Slice index 448. CT slice.
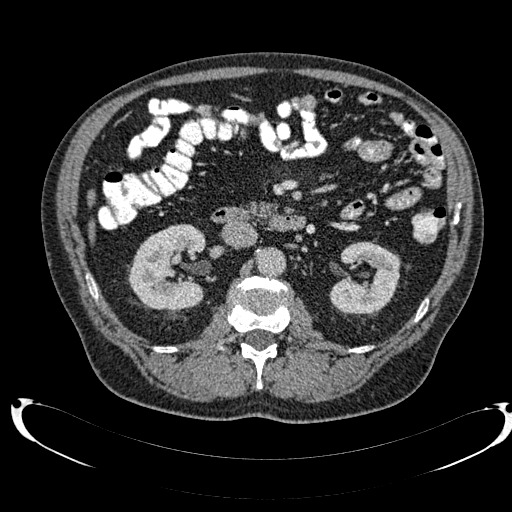

liver:
  - {"x1": 88, "y1": 189, "x2": 95, "y2": 206}
  - {"x1": 89, "y1": 221, "x2": 95, "y2": 242}
kidney:
  - {"x1": 210, "y1": 246, "x2": 223, "y2": 258}
  - {"x1": 330, "y1": 242, "x2": 400, "y2": 313}
  - {"x1": 129, "y1": 224, "x2": 205, "y2": 311}